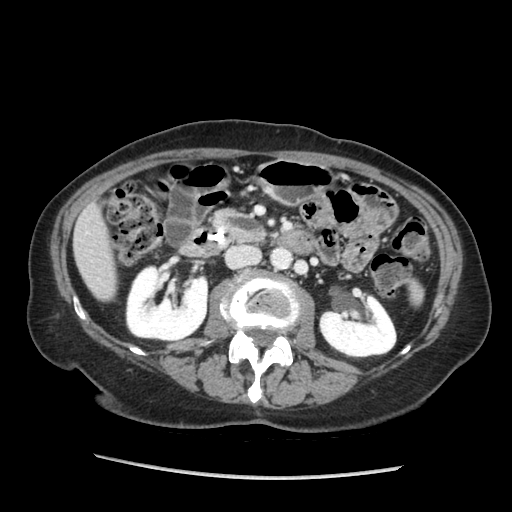

Abdomen, Image size 512x512, CT slice
Segmented structures:
- pancreas: x1=211, y1=209, x2=261, y2=236